Brain; CT; Image size 512x512

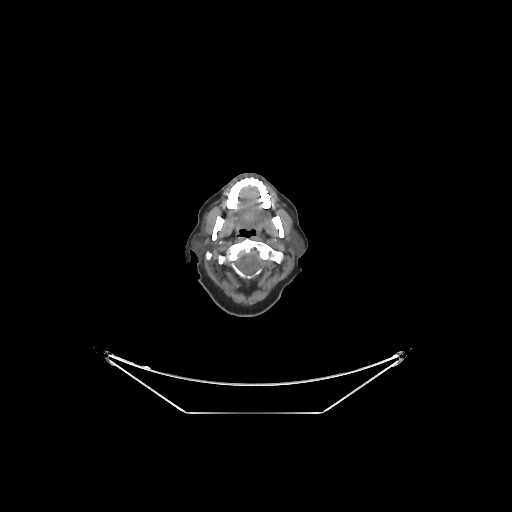 Annotated regions:
- brain: 235,248,261,274